Slice index 124, Image width 240 mm
FLAIR MRI.
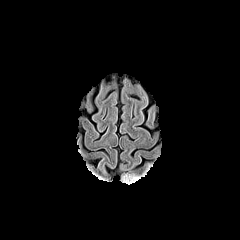
T1-weighted MRI.
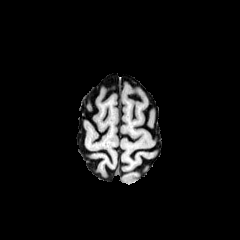
Post-contrast T1-weighted MR.
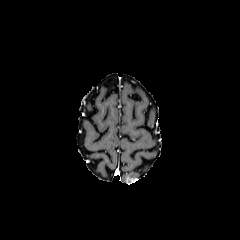
T2-weighted MR.
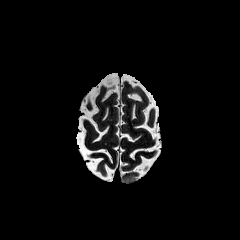
{"enhancing_tumor": ["[126,176,137,183]"], "edema": ["[119,172,141,182]"]}